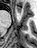

Medial temporal lobe; MR image
anterior hippocampus: region(15, 6, 21, 13)